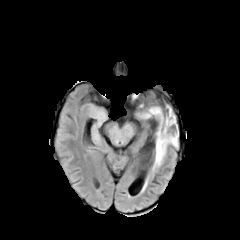
FLAIR MR image.
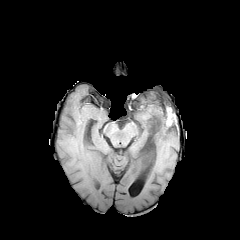
Same slice, T1-weighted magnetic resonance.
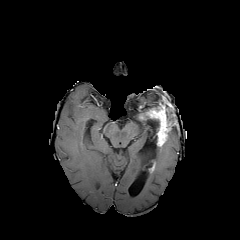
Post-contrast T1-weighted magnetic resonance of the same slice.
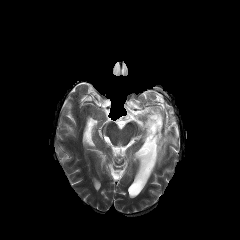
Same slice, T2-weighted magnetic resonance.
240x240 | Brain
Annotated regions:
• non-enhancing tumor core: (138, 103, 160, 117), (161, 103, 175, 120), (152, 120, 161, 150)
• enhancing tumor: (140, 104, 175, 147)
• edema: (151, 130, 178, 173)